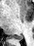
MR | Hippocampus
{
  "posterior_hippocampus": [
    "16 36 22 40"
  ]
}